Image size 240x240. Slice 70/155.
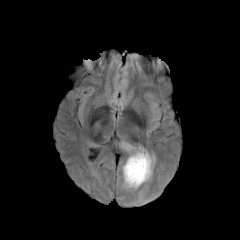
FLAIR MR image.
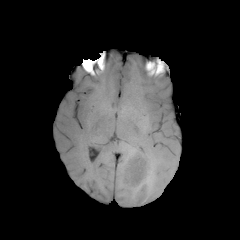
Same slice, T1-weighted MR image.
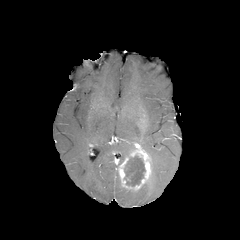
Post-contrast T1-weighted MRI of the same slice.
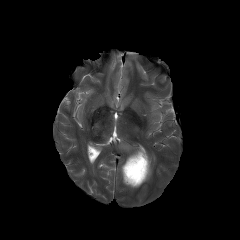
T2-weighted MR.
<segmentation>
  <non-enhancing_tumor_core>left=124, top=156, right=144, bottom=185</non-enhancing_tumor_core>
  <edema>left=147, top=155, right=155, bottom=181</edema>
  <enhancing_tumor>left=119, top=149, right=150, bottom=189</enhancing_tumor>
</segmentation>